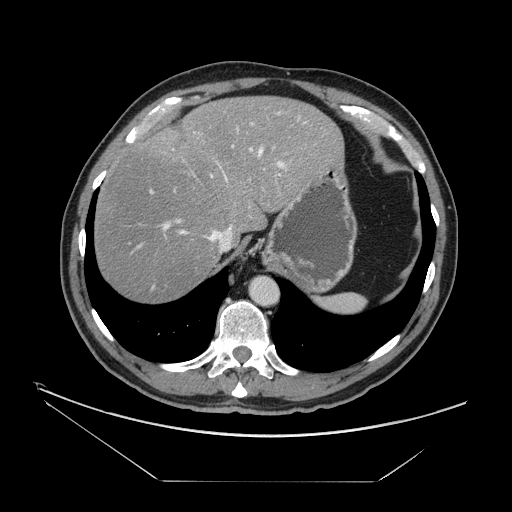

CT scan slice

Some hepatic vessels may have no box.
hepatic_vessel:
  - 250:148:251:150
  - 228:228:230:230
  - 164:223:168:228
  - 224:174:226:179
  - 210:231:219:240
  - 259:148:262:155
  - 181:231:183:232
  - 278:162:286:169